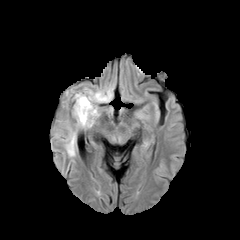
FLAIR MR.
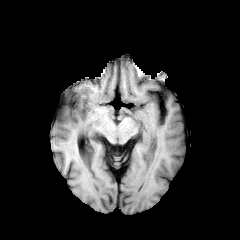
T1-weighted magnetic resonance.
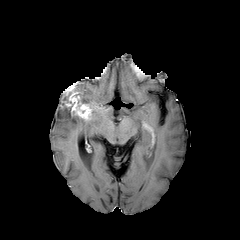
Post-contrast T1-weighted MR of the same slice.
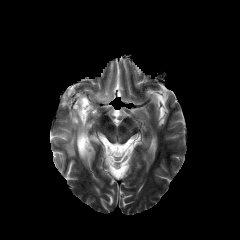
Same slice, T2-weighted MR.
edema:
  - 56, 99, 99, 156
  - 79, 84, 113, 105
enhancing_tumor:
  - 64, 84, 95, 120
non-enhancing_tumor_core:
  - 75, 83, 90, 103